Brain
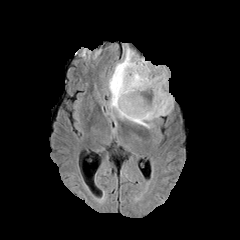
FLAIR MRI.
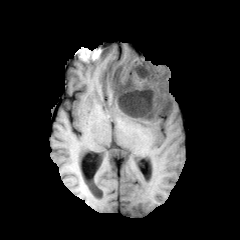
T1-weighted MR image.
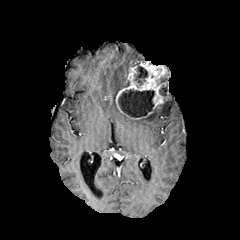
Same slice, post-contrast T1-weighted MRI.
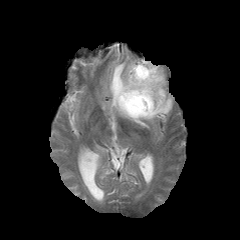
T2-weighted MR of the same slice.
Enhancing tumor: bounding box box=[113, 60, 169, 119].
Edema: bounding box box=[106, 47, 144, 111]; box=[117, 94, 172, 128].
Non-enhancing tumor core: bounding box box=[159, 85, 166, 96]; box=[118, 90, 154, 116]; box=[134, 62, 147, 85].